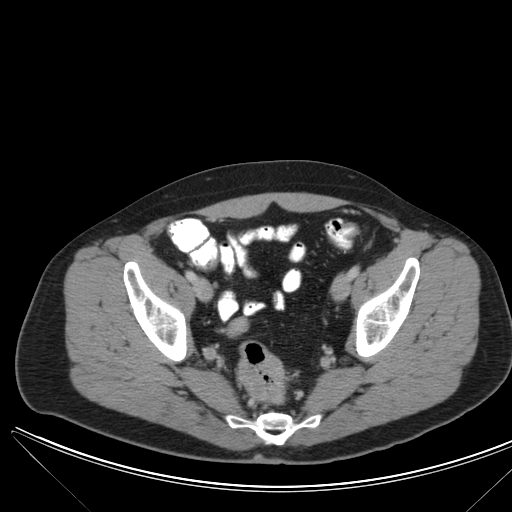
512x512. CT scan slice.
<segmentation>
  <colon_tumor>238, 354, 283, 404</colon_tumor>
</segmentation>